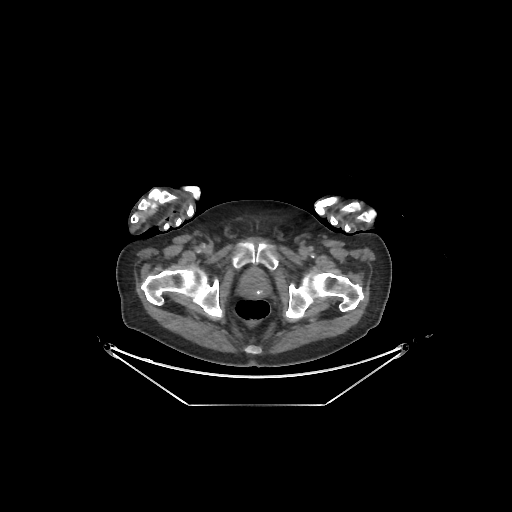 CT image | 512x512 px
bone: left=187, top=204, right=193, bottom=216; left=357, top=210, right=375, bottom=221; left=315, top=197, right=336, bottom=214; left=141, top=267, right=221, bottom=317; left=341, top=202, right=360, bottom=211; left=138, top=189, right=176, bottom=209; left=184, top=186, right=199, bottom=198; left=131, top=213, right=140, bottom=222; left=330, top=216, right=337, bottom=224; left=233, top=243, right=278, bottom=269; left=286, top=271, right=363, bottom=319